CT slice
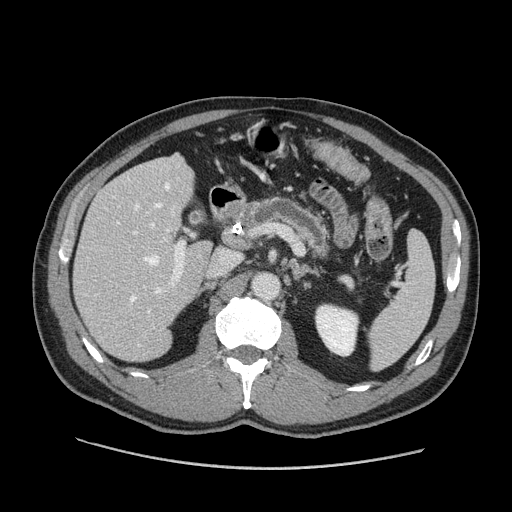

Pancreas at (237, 196, 331, 259).
Pancreatic tumor at (243, 208, 255, 229).